240x240, Field of view 240 mm wide, 1.00 mm slice spacing
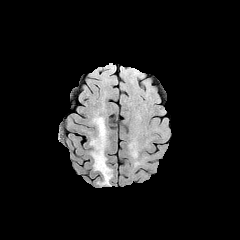
FLAIR MR image.
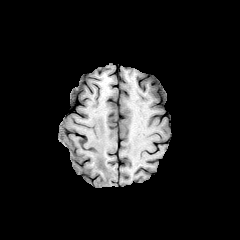
T1-weighted MR image.
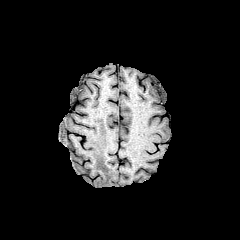
Same slice, post-contrast T1-weighted MRI.
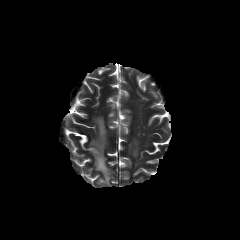
T2-weighted MR image.
edema: 90 117 112 184